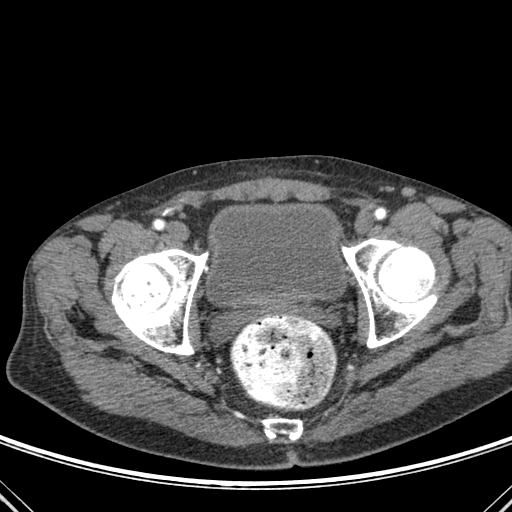
CT, Pelvis

3 bone regions appear at <box>342,237,438,348</box>, <box>261,418,302,440</box>, <box>112,248,208,355</box>. The urinary bladder is bounded by <box>207,203,348,303</box>.